MR image | Cardiac | Field of view 400x400 mm | Slice 100/122 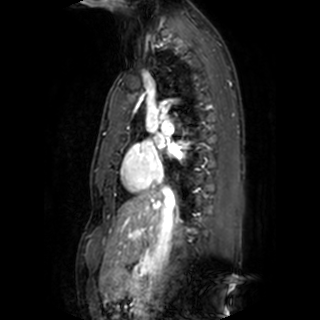

* left atrium: rect(167, 145, 181, 156); rect(155, 136, 164, 148)